CT image | Pelvis
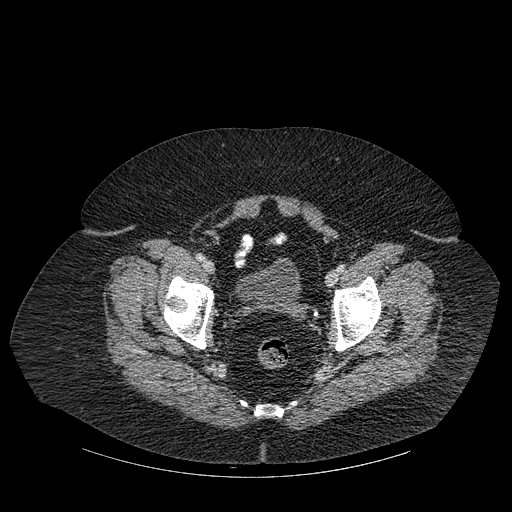 Annotated regions:
* bone: box(254, 405, 283, 417); box(333, 277, 380, 350); box(164, 276, 213, 348)
* urinary bladder: box(235, 256, 301, 316)